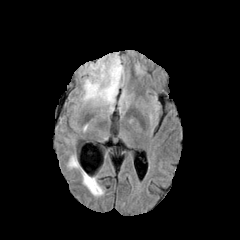
FLAIR magnetic resonance.
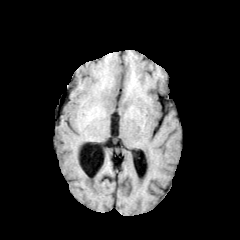
T1-weighted magnetic resonance of the same slice.
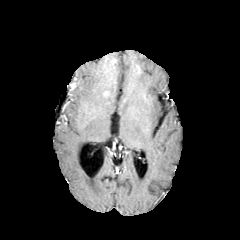
Post-contrast T1-weighted magnetic resonance.
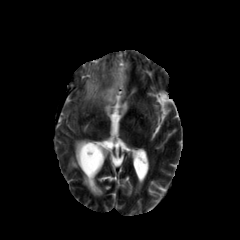
T2-weighted magnetic resonance of the same slice.
Head.
Annotated regions:
- edema: bbox(83, 54, 125, 113); bbox(67, 151, 104, 196)